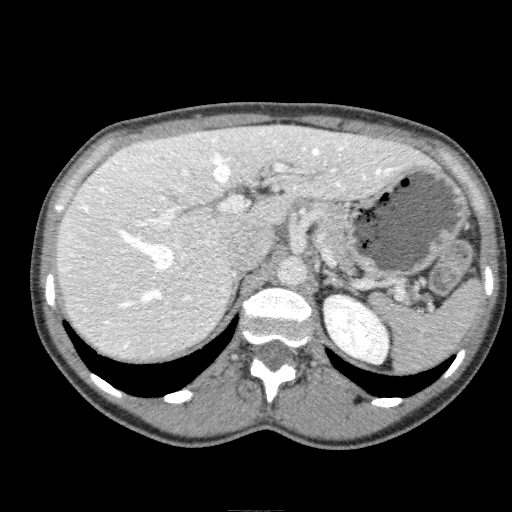 CT slice
{"liver": ["<bbox>56, 124, 432, 359</bbox>"], "kidney": ["<bbox>324, 295, 387, 363</bbox>"]}